512x512 px; CT; Field of view 379 mm wide, 5.00 mm slice spacing 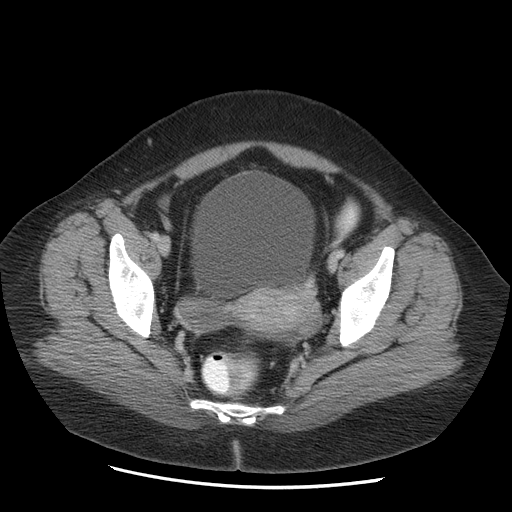 The urinary bladder lies within l=191, t=175, r=314, b=295.